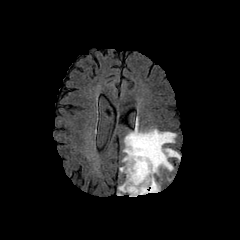
FLAIR MR.
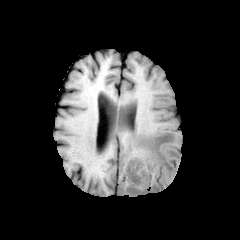
T1-weighted MR of the same slice.
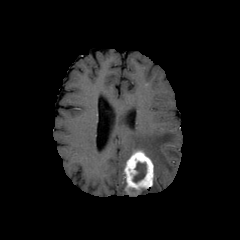
Post-contrast T1-weighted MR of the same slice.
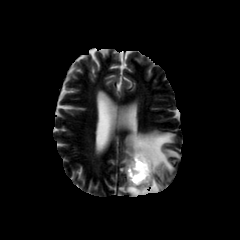
T2-weighted MRI of the same slice.
Image size 240x240 | Brain
The non-enhancing tumor core is located at (left=134, top=163, right=146, bottom=182). 2 edema regions appear at (left=122, top=116, right=180, bottom=194), (left=117, top=182, right=125, bottom=195). The enhancing tumor appears at (left=123, top=149, right=155, bottom=196).